Slice index 625. Field of view 700 mm wide, 2.50 mm slice spacing. Computed tomography. 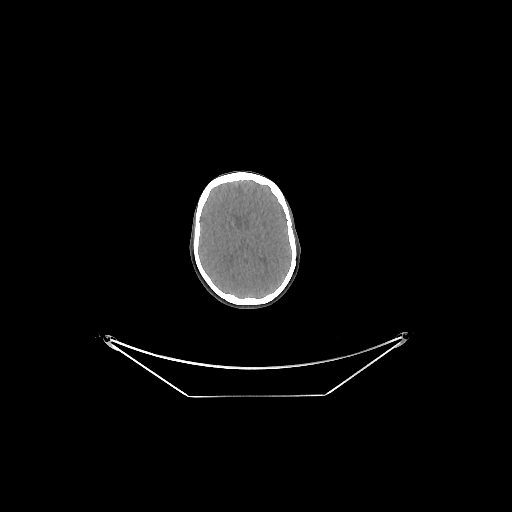

• brain: bbox(198, 180, 291, 298)